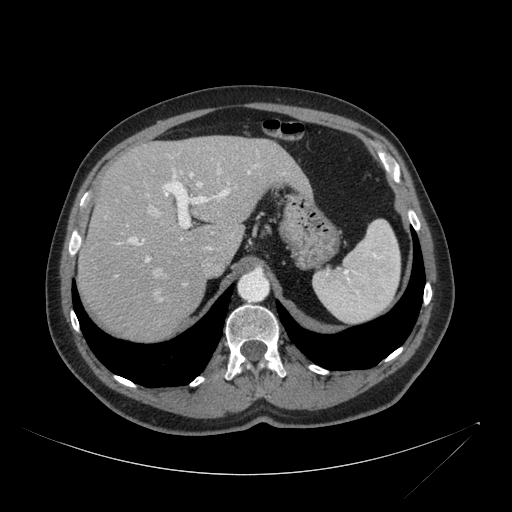
Image size 512x512; Computed tomography

Segmented structures:
- liver: box(78, 136, 310, 340)